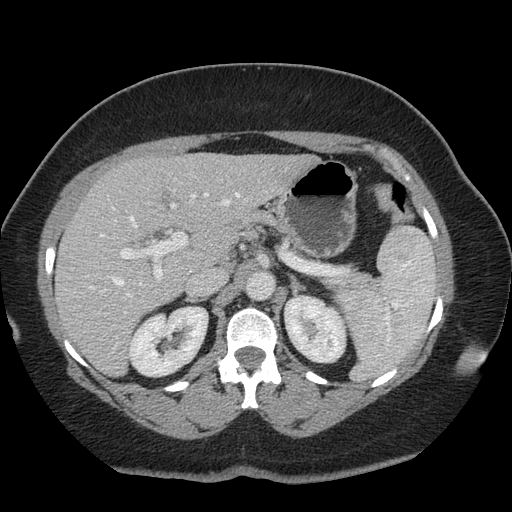 Computed tomography
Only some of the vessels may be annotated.
The largest 15 hepatic vessel regions (of 17) appear at l=90, t=286, r=93, b=288; l=101, t=290, r=105, b=293; l=192, t=195, r=195, b=197; l=222, t=200, r=229, b=205; l=100, t=235, r=104, b=237; l=130, t=216, r=136, b=227; l=121, t=232, r=186, b=261; l=172, t=204, r=175, b=207; l=155, t=266, r=161, b=279; l=236, t=193, r=238, b=198; l=126, t=293, r=132, b=297; l=205, t=193, r=207, b=196; l=243, t=200, r=246, b=202; l=109, t=277, r=123, b=285; l=140, t=283, r=142, b=285.